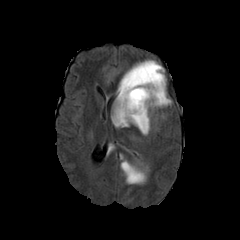
FLAIR MRI.
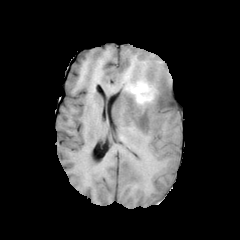
T1-weighted MR.
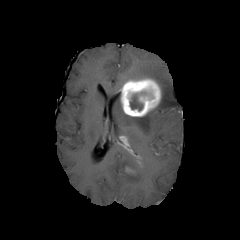
Post-contrast T1-weighted MR.
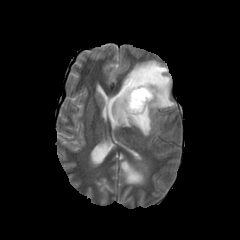
T2-weighted MR image.
Head
non-enhancing_tumor_core:
  - x1=130, y1=92, x2=143, y2=109
edema:
  - x1=113, y1=60, x2=171, y2=135
  - x1=121, y1=160, x2=145, y2=183
enhancing_tumor:
  - x1=120, y1=77, x2=161, y2=116